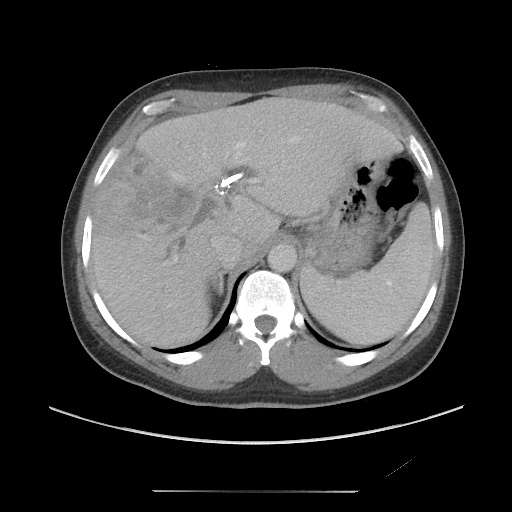
Liver, CT slice

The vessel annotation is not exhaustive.
Liver tumor at l=94, t=154, r=203, b=235.
Hepatic vessel at l=235, t=142, r=245, b=153; l=289, t=138, r=297, b=141; l=249, t=179, r=254, b=182; l=138, t=234, r=147, b=239; l=173, t=173, r=182, b=178; l=174, t=256, r=176, b=261; l=204, t=153, r=205, b=156.